CT slice, Image size 512x512

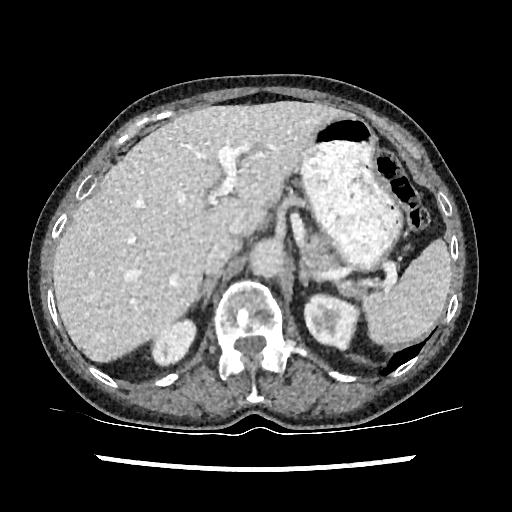

Kidney = bbox=[306, 297, 354, 347]; bbox=[154, 321, 193, 362].
Liver = bbox=[53, 102, 349, 360].